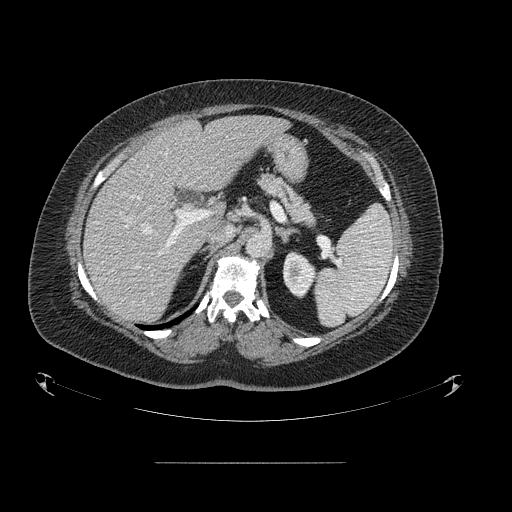

CT image

Pancreas: bounding box bbox(258, 174, 314, 226).